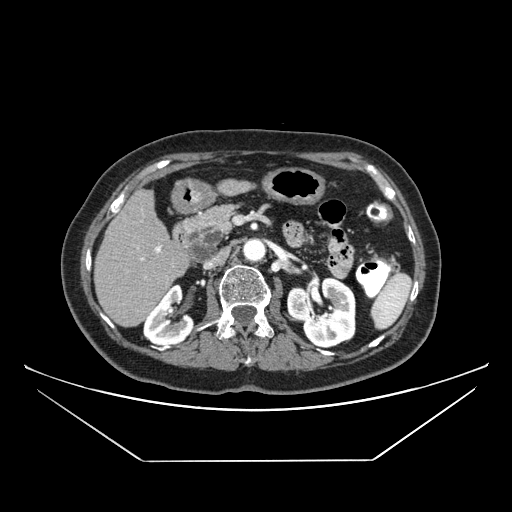 CT slice, 512x512

The pancreas is located at 180, 204, 241, 264. The pancreatic tumor appears at 186, 227, 221, 262.